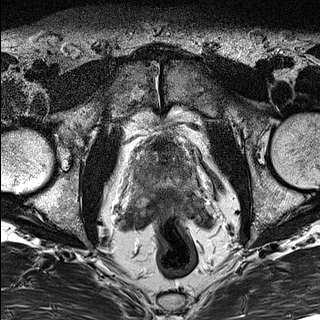
T2-weighted MR.
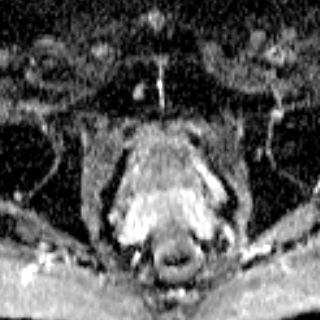
ADC magnetic resonance.
Prostate
Prostate transition zone: [x1=151, y1=146, x2=183, y2=179].
Prostate peripheral zone: [x1=138, y1=152, x2=189, y2=187].